FLAIR magnetic resonance.
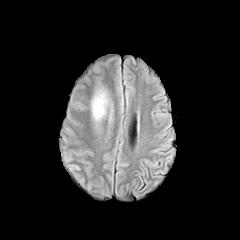
T1-weighted magnetic resonance.
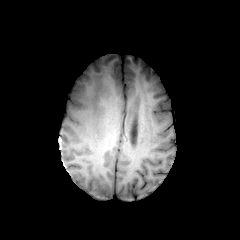
Post-contrast T1-weighted MRI.
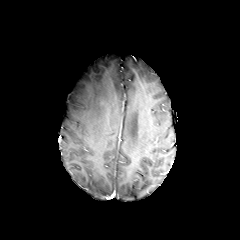
T2-weighted magnetic resonance.
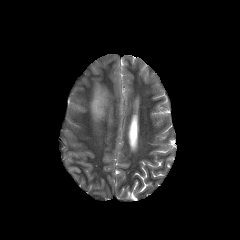
Head
Findings:
* edema: bbox(92, 91, 105, 119)